Slice 69/155; 240x240 px
FLAIR MR.
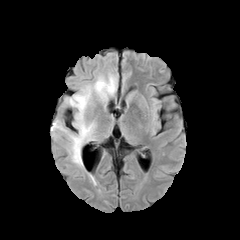
T1-weighted MR.
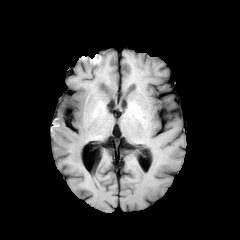
Post-contrast T1-weighted MR.
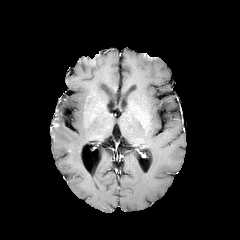
T2-weighted MRI.
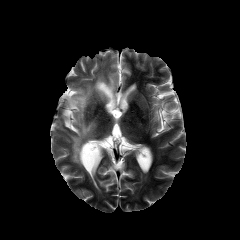
<segmentation>
  <non-enhancing_tumor_core>box=[66, 96, 76, 109]</non-enhancing_tumor_core>
  <edema>box=[51, 72, 117, 167]</edema>
</segmentation>